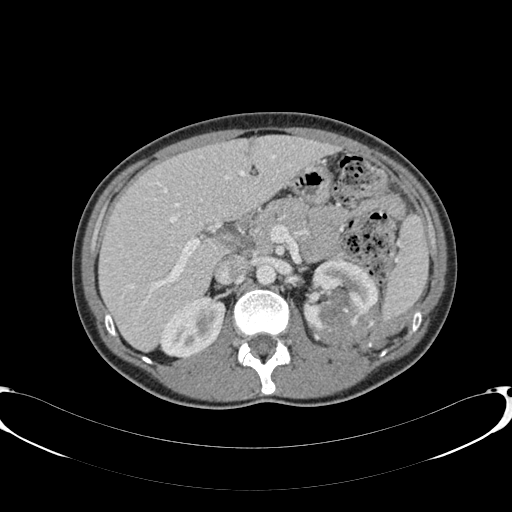
CT scan slice

The liver lesion lies within box=[249, 139, 255, 147]. The liver is located at box=[99, 136, 339, 350]. 2 kidney regions are bounded by box=[305, 260, 377, 344]; box=[161, 298, 224, 356].